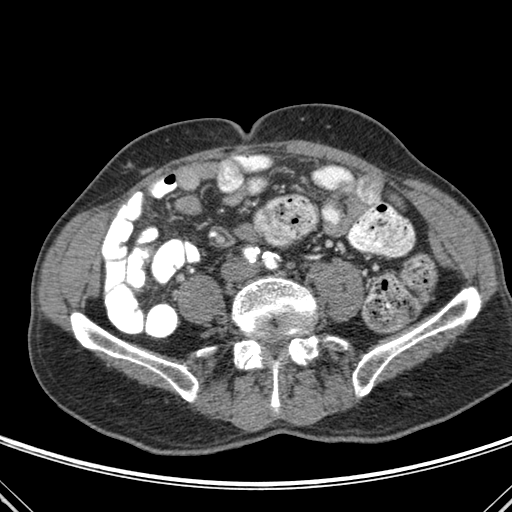
CT

Bone = [x1=352, y1=287, x2=481, y2=396], [x1=234, y1=340, x2=267, y2=369], [x1=324, y1=336, x2=347, y2=348], [x1=232, y1=277, x2=315, y2=336], [x1=271, y1=358, x2=282, y2=410], [x1=197, y1=347, x2=214, y2=355], [x1=70, y1=312, x2=198, y2=401], [x1=283, y1=335, x2=318, y2=364].